512x512 px; Slice 56 of 103; Image width 476 mm; CT scan slice

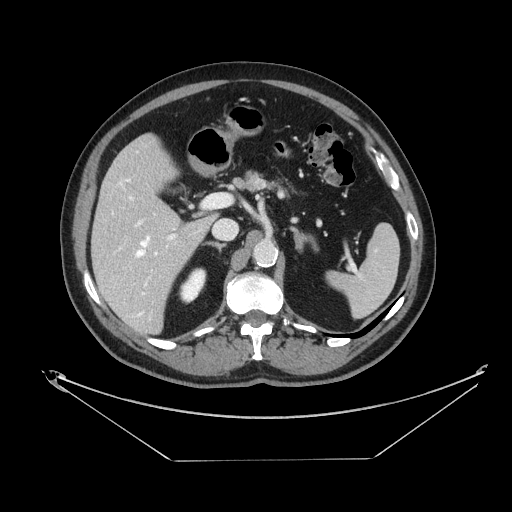
pancreatic tumor: left=255, top=178, right=266, bottom=189 | pancreas: left=234, top=170, right=292, bottom=198